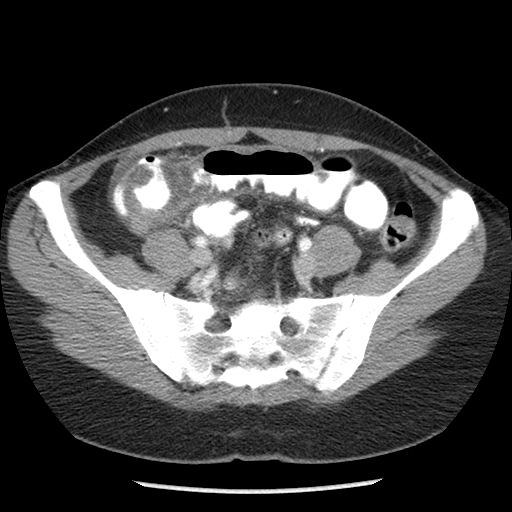

CT.
Colon tumor — <bbox>130, 204, 164, 234</bbox>.